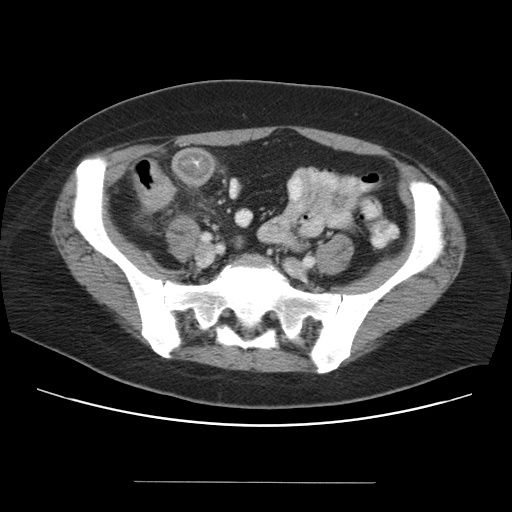

CT slice
The colon tumor is at 136,163,174,209.